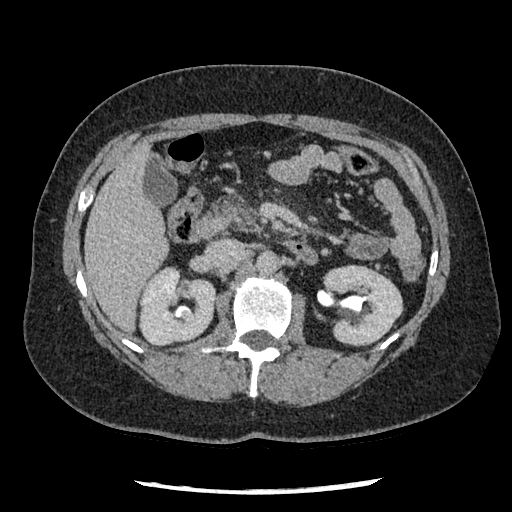

CT slice
The pancreas is at box(212, 194, 257, 228).